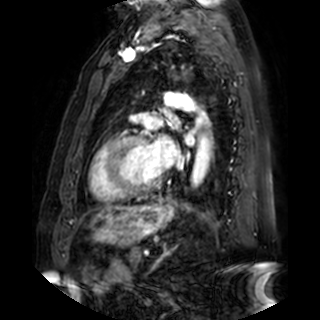

Cardiac; MR image; 320x320

2 left atrium regions are bounded by 185, 132, 194, 144; 147, 139, 177, 167.